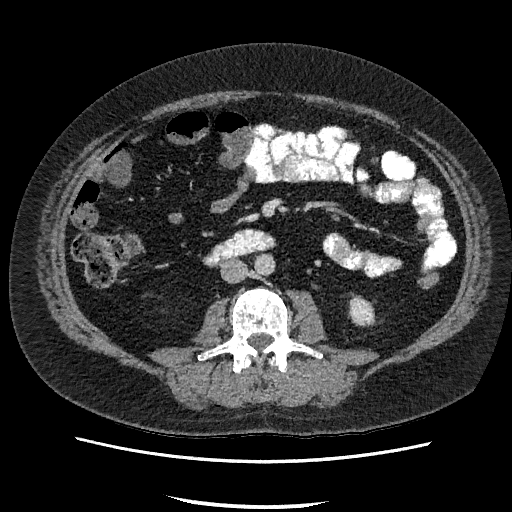
CT image, Abdomen

kidney: [x1=351, y1=300, x2=372, y2=322]